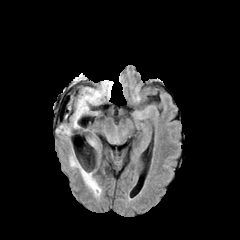
FLAIR MRI.
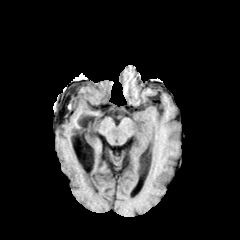
T1-weighted magnetic resonance of the same slice.
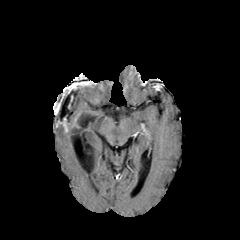
Post-contrast T1-weighted MR.
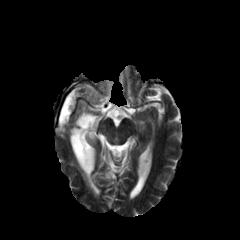
T2-weighted MRI.
Edema at (69, 150, 101, 196), (72, 81, 111, 128), (60, 125, 71, 135).